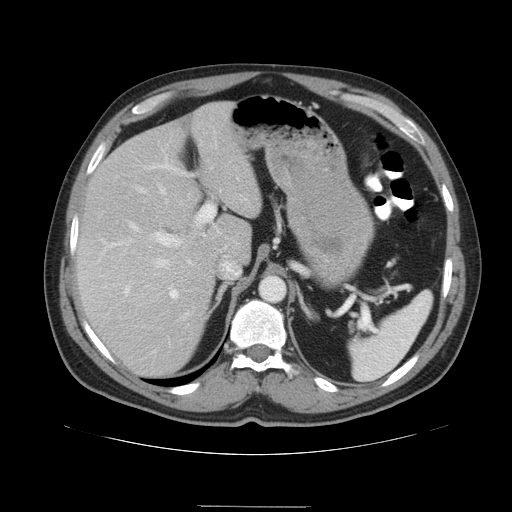 CT scan slice | Liver

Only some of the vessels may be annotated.
Segmented structures:
* hepatic vessel (principal 15 of 16): box=[158, 184, 165, 193]; box=[124, 287, 129, 294]; box=[183, 313, 188, 317]; box=[144, 154, 188, 175]; box=[221, 261, 238, 277]; box=[157, 259, 168, 267]; box=[203, 234, 205, 236]; box=[196, 205, 215, 225]; box=[101, 239, 132, 257]; box=[137, 187, 145, 193]; box=[152, 232, 181, 246]; box=[169, 287, 177, 298]; box=[215, 226, 220, 234]; box=[188, 261, 191, 264]; box=[130, 223, 138, 231]